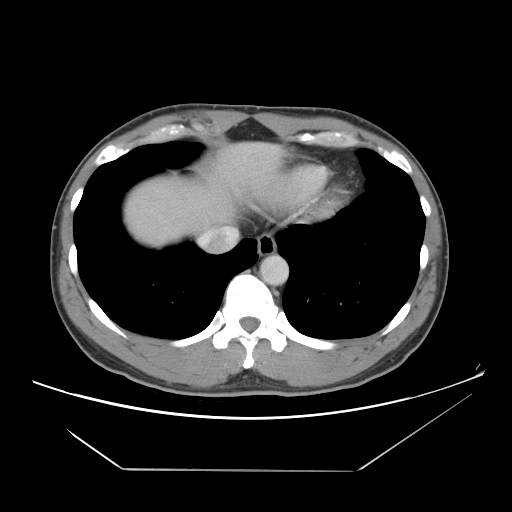

Image size 512x512, CT slice, Abdomen

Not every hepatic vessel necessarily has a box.
Segmented structures:
• hepatic vessel: l=198, t=227, r=237, b=246